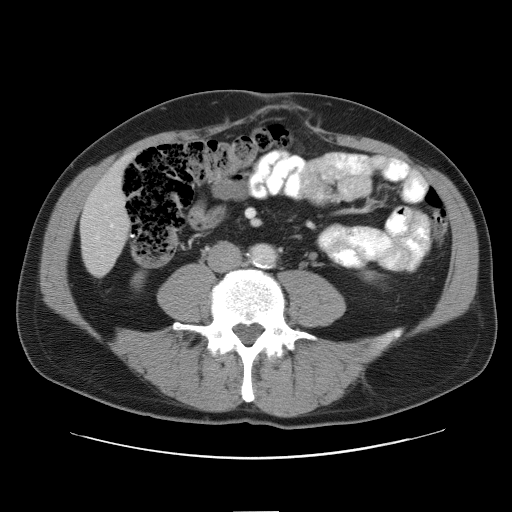
CT image

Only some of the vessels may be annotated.
Hepatic vessel at x1=110 y1=225 x2=112 y2=227, x1=95 y1=236 x2=98 y2=239.